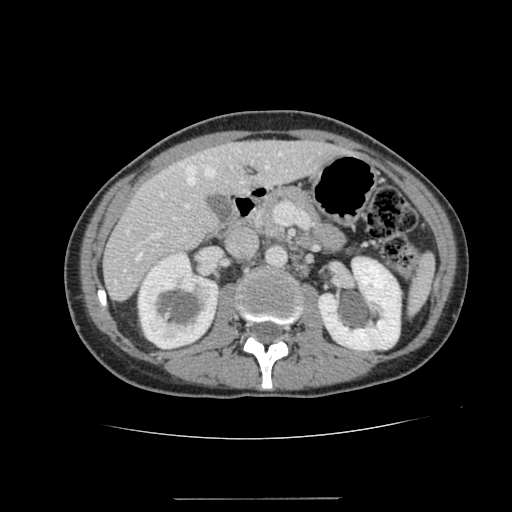 CT slice. Liver = box=[102, 139, 347, 299].
Kidney = box=[138, 252, 217, 348]; box=[319, 258, 400, 350].